512x512, Field of view 400x400 mm, CT scan slice, Liver 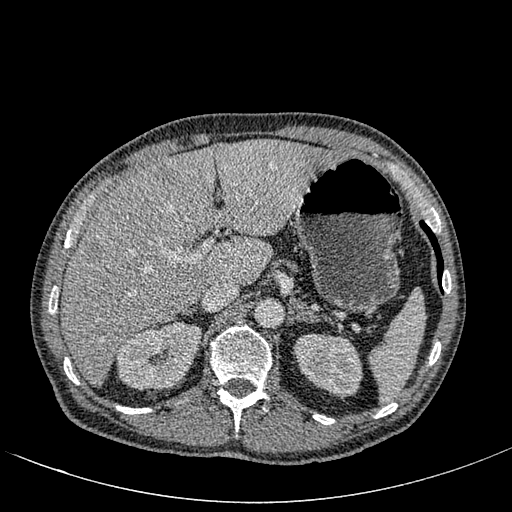

Focal liver lesion — [85,241,101,263], [214,144,223,153], [153,163,173,181].
Kidney — [294,334,361,395], [116,322,201,389].
Liver — [61,138,343,385].